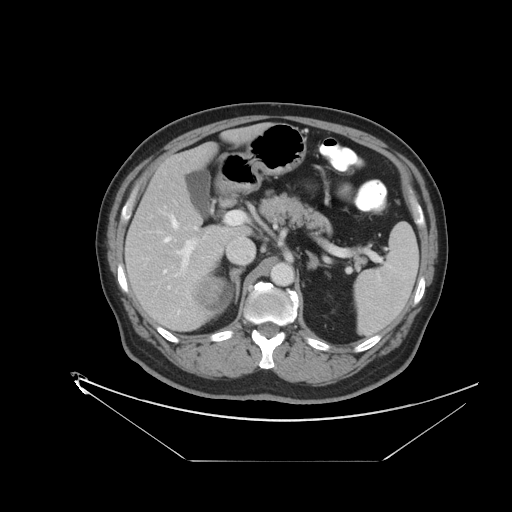 CT slice
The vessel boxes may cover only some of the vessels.
Liver tumor: bounding box bbox(198, 278, 230, 310).
Hepatic vessel: bounding box bbox(176, 273, 181, 275); bbox(168, 215, 178, 228); bbox(164, 237, 170, 241); bbox(163, 270, 166, 272); bbox(177, 240, 195, 268); bbox(164, 213, 167, 214); bbox(177, 310, 179, 313); bbox(168, 286, 169, 288).